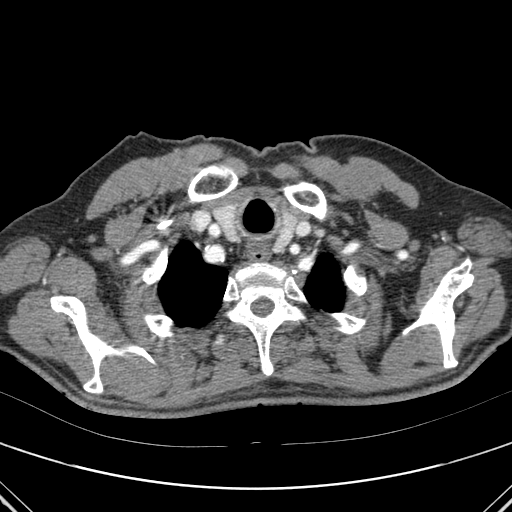
CT slice | Chest

2 lung regions are bounded by left=304, top=253, right=344, bottom=312; left=158, top=241, right=227, bottom=327. 11 bone regions are bounded by left=403, top=258, right=473, bottom=368; left=156, top=220, right=172, bottom=231; left=144, top=314, right=172, bottom=336; left=398, top=251, right=407, bottom=258; left=283, top=182, right=326, bottom=219; left=143, top=246, right=167, bottom=284; left=344, top=265, right=366, bottom=295; left=50, top=296, right=154, bottom=393; left=331, top=313, right=365, bottom=333; left=223, top=263, right=306, bottom=375; left=188, top=165, right=237, bottom=202.